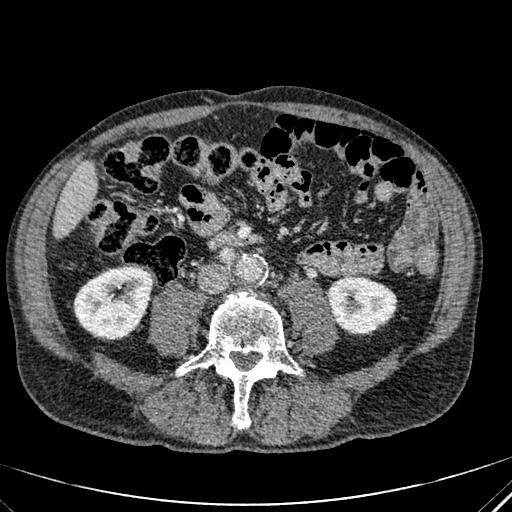
Computed tomography

2 kidney regions are bounded by 329,278,395,332; 75,267,151,338. The liver lies within 54,162,96,237.